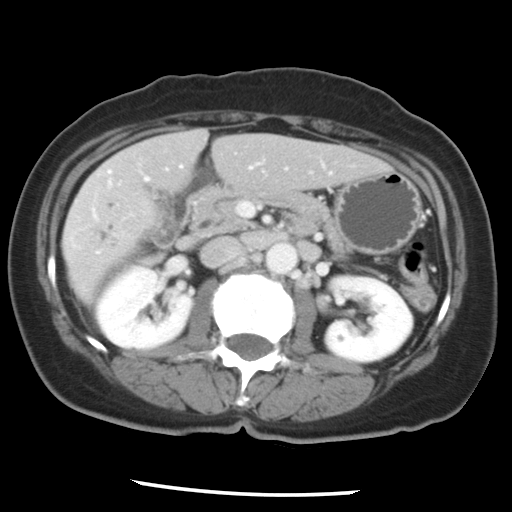 CT image. Abdomen.

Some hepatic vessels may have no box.
{"hepatic_vessel": ["[x1=108, y1=170, x2=109, y2=172]", "[x1=108, y1=181, x2=111, y2=185]", "[x1=145, y1=176, x2=147, y2=179]"]}